Pelvis. 320x320.
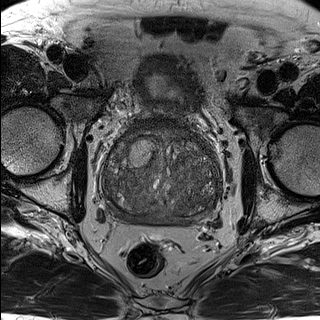
T2-weighted MR image.
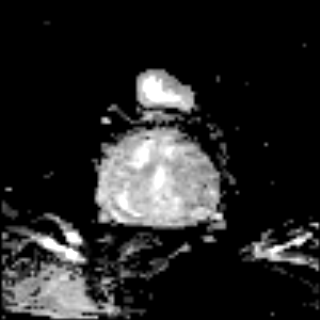
ADC MRI of the same slice.
prostate transition zone: [104, 128, 218, 215] | prostate peripheral zone: [106, 198, 212, 226]